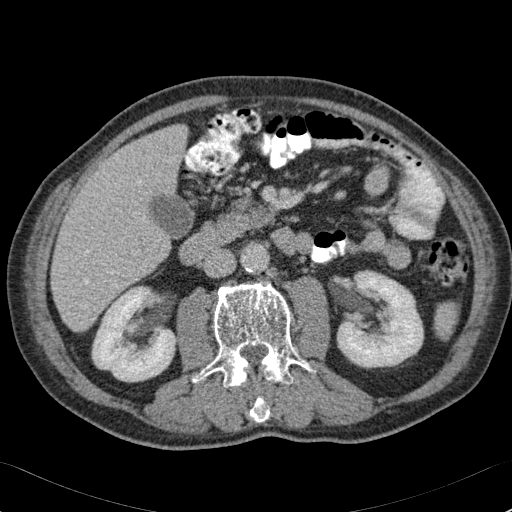 Computed tomography, 512x512 px
Kidney — 93 287 175 381, 337 271 422 366.
Liver — 52 125 187 331.